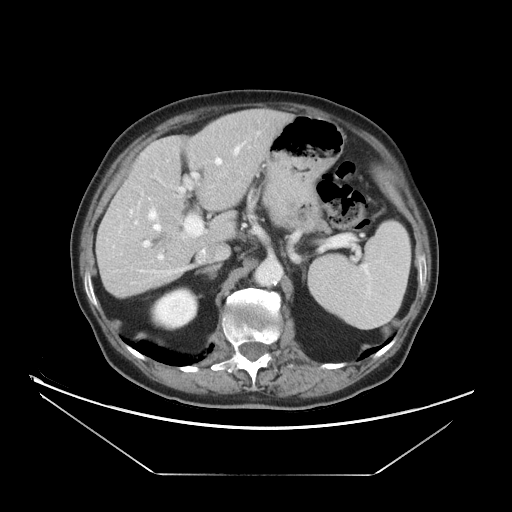

Computed tomography; 512x512
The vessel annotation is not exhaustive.
hepatic_vessel:
  - (x1=233, y1=145, x2=241, y2=155)
  - (x1=158, y1=254, x2=163, y2=259)
  - (x1=153, y1=223, x2=160, y2=230)
  - (x1=214, y1=157, x2=222, y2=164)
  - (x1=142, y1=240, x2=150, y2=247)
  - (x1=178, y1=188, x2=183, y2=191)
  - (x1=193, y1=174, x2=196, y2=175)
  - (x1=152, y1=271, x2=155, y2=271)
  - (x1=166, y1=271, x2=173, y2=273)
  - (x1=179, y1=269, x2=182, y2=269)
  - (x1=149, y1=207, x2=155, y2=219)
  - (x1=135, y1=221, x2=137, y2=223)